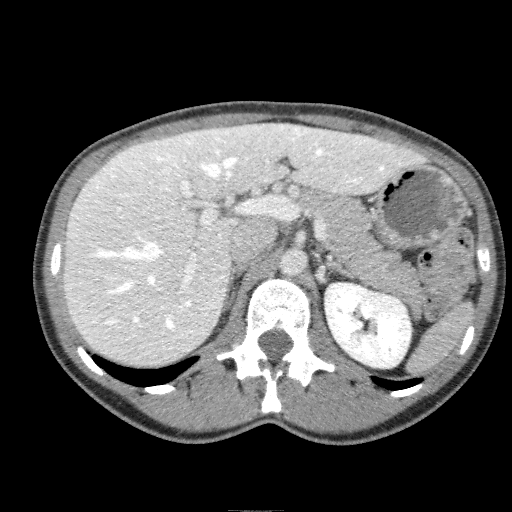
Liver, Image size 512x512, CT scan slice

Segmented structures:
- liver: box(63, 122, 422, 365)
- kidney: box(325, 283, 410, 367)